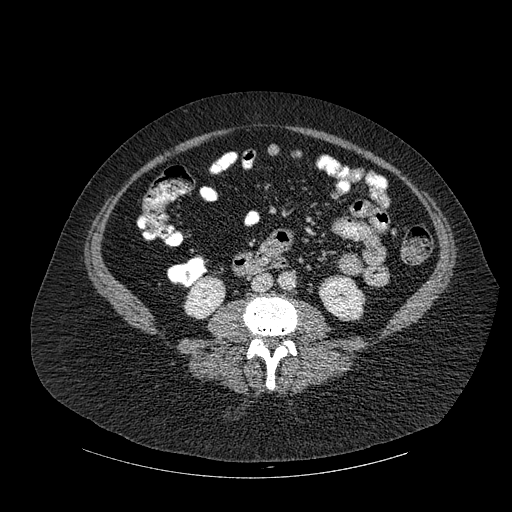

Abdomen; CT slice

2 kidney regions appear at (319, 277, 364, 319), (185, 277, 224, 318). The bone is at (243, 297, 297, 389).